512x512; CT scan slice; Slice index 122
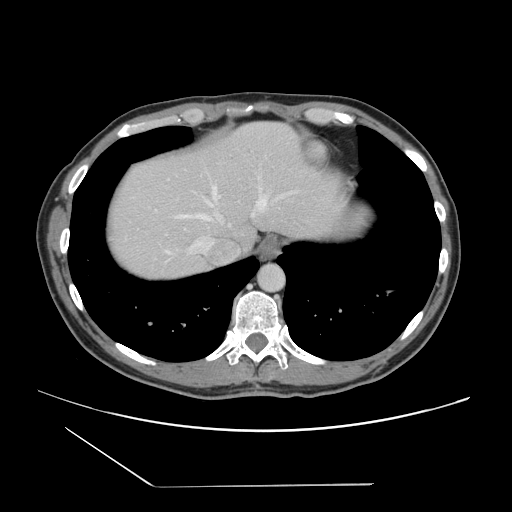
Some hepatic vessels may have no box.
Hepatic vessel at box(212, 184, 219, 200); box(278, 192, 294, 198); box(166, 260, 168, 261); box(252, 211, 255, 215); box(180, 214, 209, 219); box(228, 224, 230, 226); box(256, 188, 267, 210); box(200, 237, 204, 239); box(215, 214, 221, 221); box(259, 175, 259, 178); box(206, 200, 213, 206).